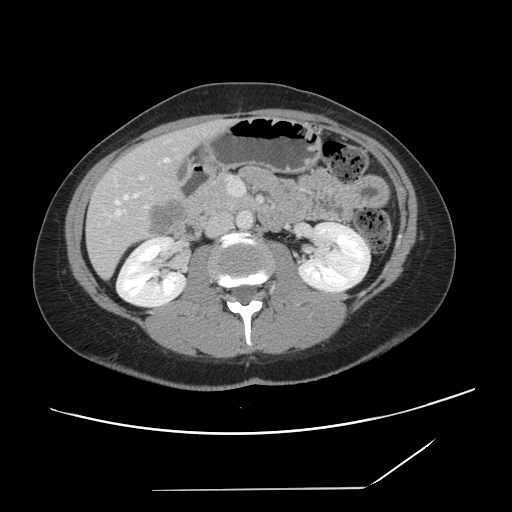
CT slice

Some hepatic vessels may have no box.
Hepatic vessel — box=[140, 177, 142, 179]; box=[144, 205, 147, 207]; box=[103, 214, 106, 214]; box=[108, 240, 109, 241]; box=[133, 193, 139, 196]; box=[115, 201, 118, 204]; box=[115, 209, 124, 215]; box=[124, 195, 127, 198]; box=[164, 158, 168, 161].
Liver tumor — box=[148, 201, 180, 234].